CT slice; Abdomen
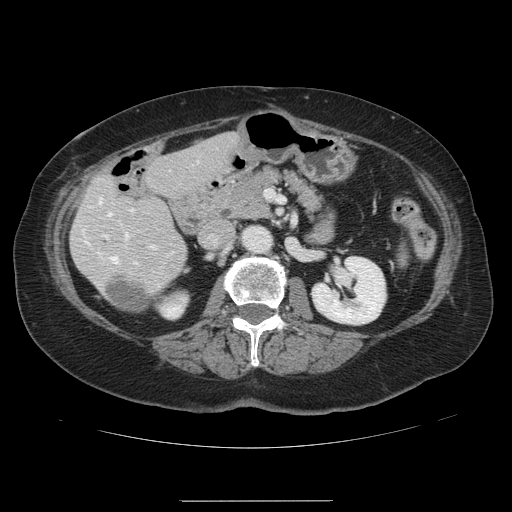

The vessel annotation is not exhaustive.
The liver tumor lies within bbox(109, 278, 157, 308). 9 hepatic vessel regions are bounded by bbox(103, 235, 106, 237); bbox(125, 232, 128, 237); bbox(134, 262, 137, 263); bbox(108, 213, 111, 215); bbox(149, 244, 155, 247); bbox(130, 209, 133, 211); bbox(108, 256, 117, 261); bbox(98, 198, 101, 204); bbox(85, 241, 87, 243).